FLAIR MRI.
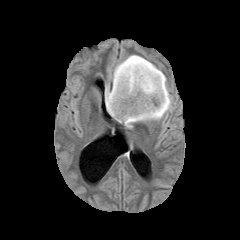
T1-weighted MR.
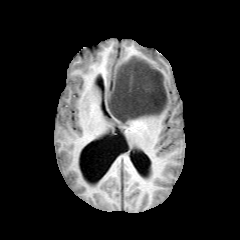
Post-contrast T1-weighted MR image.
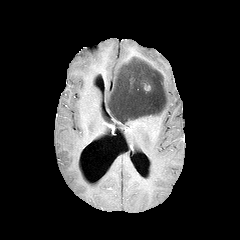
T2-weighted MR.
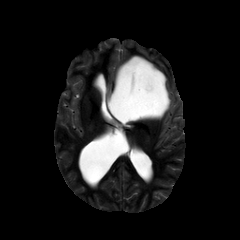
Brain
The non-enhancing tumor core lies within [107,57,167,122]. The edema is located at [104,53,173,129].